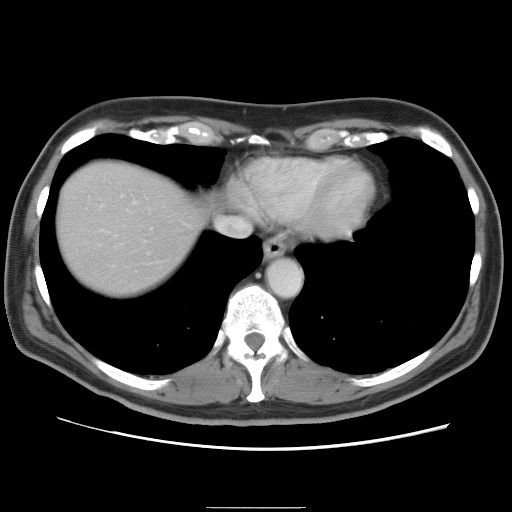

CT | Liver
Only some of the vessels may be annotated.
Hepatic vessel: (121, 194, 122, 195), (100, 204, 103, 206), (133, 200, 136, 203).